CT image, 512x512
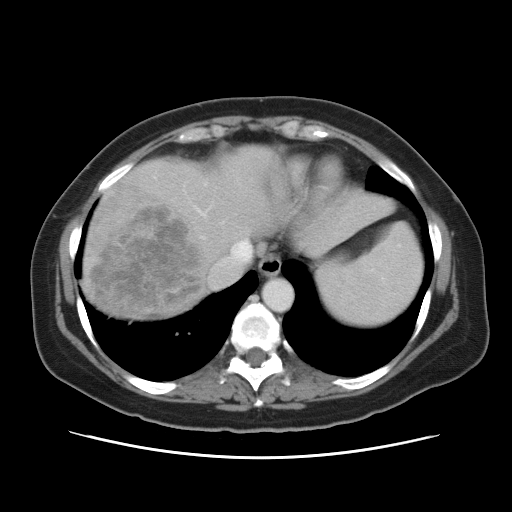
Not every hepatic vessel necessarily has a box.
3 hepatic vessel regions are located at rect(199, 210, 207, 215); rect(207, 237, 252, 288); rect(202, 237, 207, 240). The liver tumor is located at rect(86, 183, 203, 315).